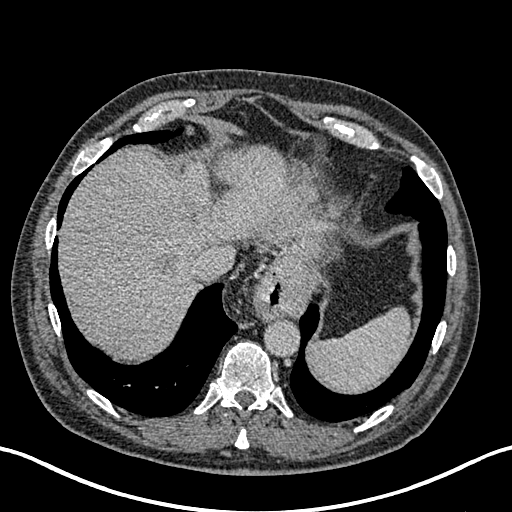
CT slice

Hepatic lesion at {"x1": 153, "y1": 251, "x2": 178, "y2": 274}, {"x1": 178, "y1": 195, "x2": 213, "y2": 218}.
Liver at {"x1": 58, "y1": 146, "x2": 336, "y2": 358}.